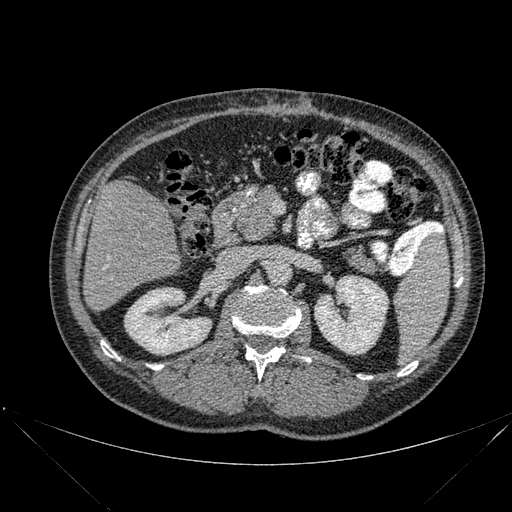 Liver | CT slice

Liver — left=84, top=181, right=180, bottom=311.
Bone — left=246, top=346, right=285, bottom=379; left=150, top=364, right=163, bottom=369; left=357, top=374, right=372, bottom=379; left=397, top=361, right=417, bottom=376; left=231, top=286, right=301, bottom=337; left=101, top=340, right=120, bottom=360.
Kidney — left=315, top=276, right=388, bottom=354; left=124, top=288, right=211, bottom=354.